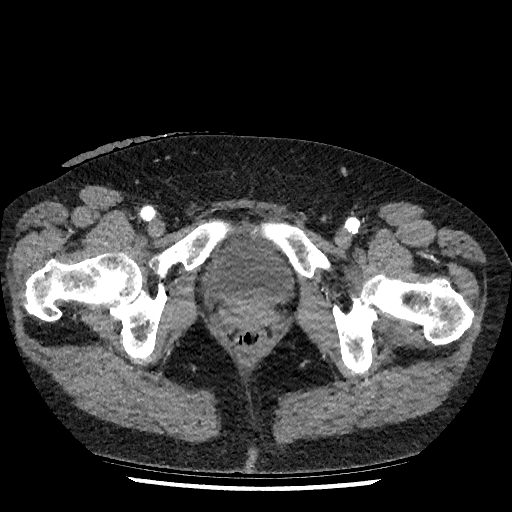
512x512. CT. The urinary bladder is located at 203 228 294 300.